FLAIR MR image.
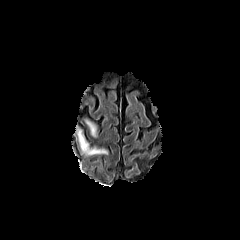
T1-weighted magnetic resonance.
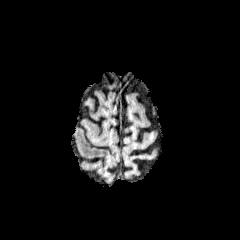
Post-contrast T1-weighted MRI.
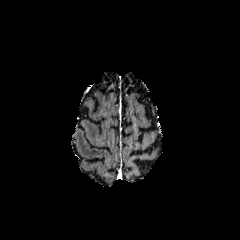
T2-weighted MR image.
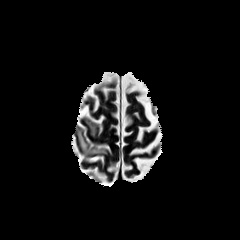
Brain
{"edema": ["l=85, t=119, r=96, b=135", "l=76, t=128, r=107, b=154"]}